FLAIR MR image.
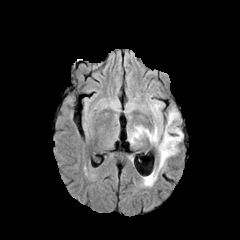
T1-weighted MRI.
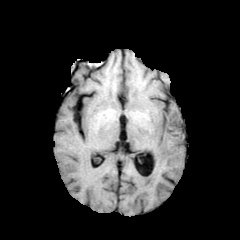
Post-contrast T1-weighted MRI.
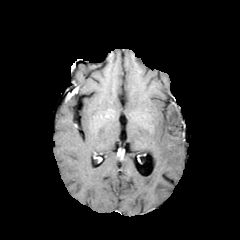
T2-weighted MR image.
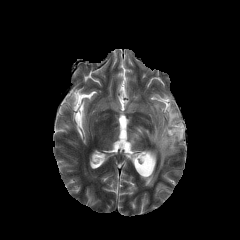
Head
Edema = (x1=127, y1=99, x2=183, y2=186).